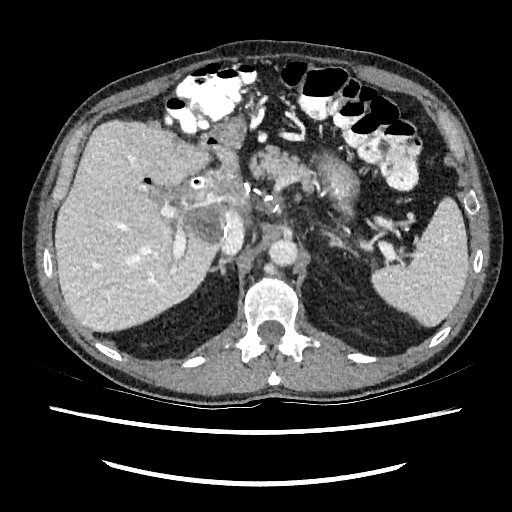 Liver. CT image.

Liver lesion: bounding box (174,165,242,244).
Liver: bounding box (54,121,217,330), (219,148,250,219).